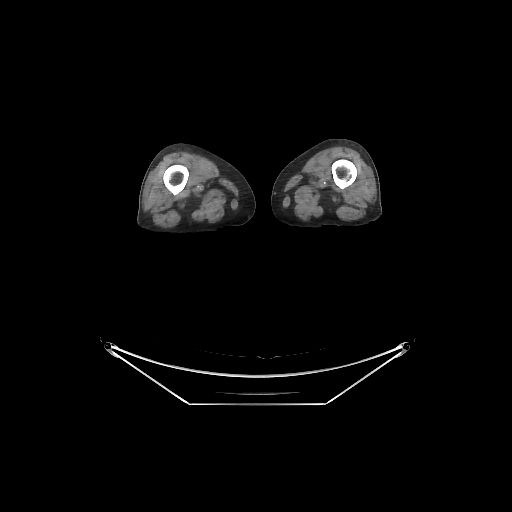
Computed tomography, Image size 512x512

Annotated regions:
* bone: box=[332, 159, 356, 189]; box=[163, 165, 188, 194]